Slice index 260 | Image width 335 mm | Computed tomography | 512x512 px | Abdomen

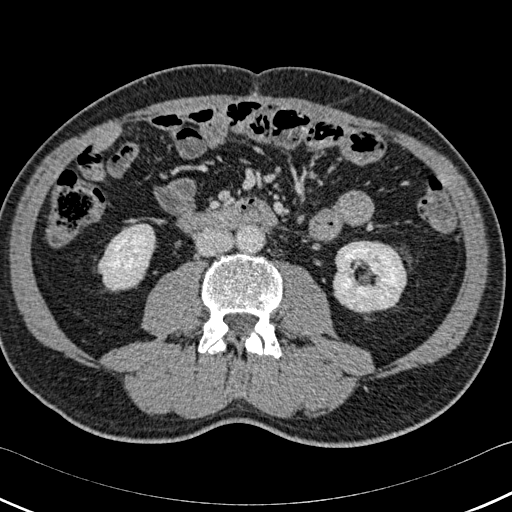

The bone lies within l=198, t=254, r=281, b=358. 2 kidney regions appear at l=99, t=224, r=154, b=289; l=334, t=242, r=405, b=311.